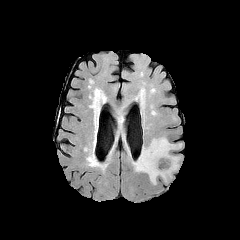
FLAIR MRI.
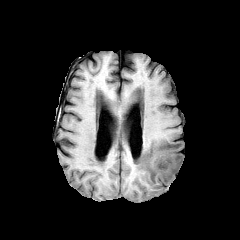
T1-weighted magnetic resonance.
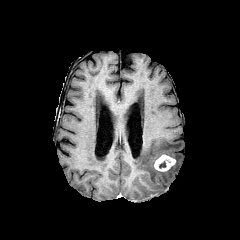
Post-contrast T1-weighted MRI.
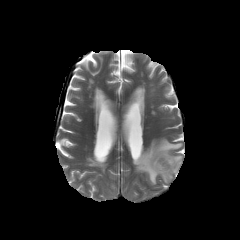
T2-weighted MR of the same slice.
Image size 240x240
The edema is located at left=132, top=137, right=181, bottom=184. The enhancing tumor is located at left=153, top=154, right=176, bottom=172.